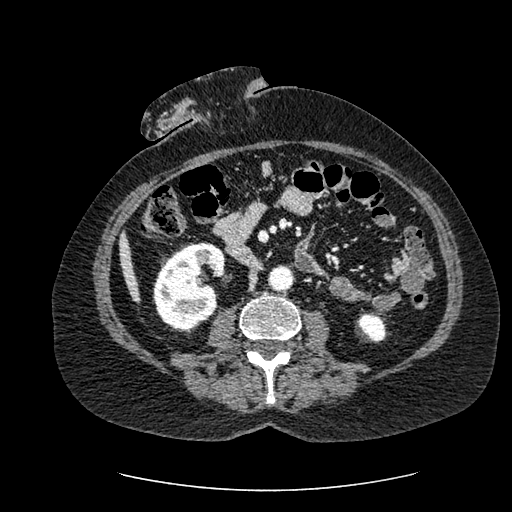 Computed tomography
The liver is located at region(120, 231, 141, 301). 2 kidney regions are bounded by region(154, 243, 223, 329); region(359, 314, 385, 340).